Image width 240 mm; Head
FLAIR magnetic resonance.
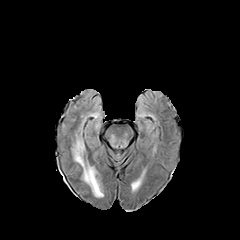
T1-weighted MR.
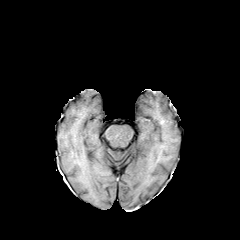
Post-contrast T1-weighted MR image.
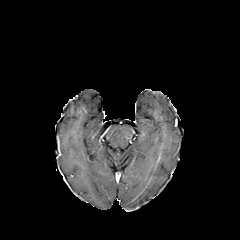
T2-weighted MR.
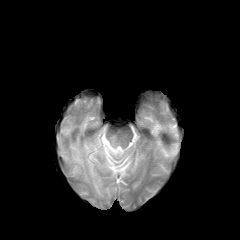
Edema: (x1=74, y1=140, x2=102, y2=196).